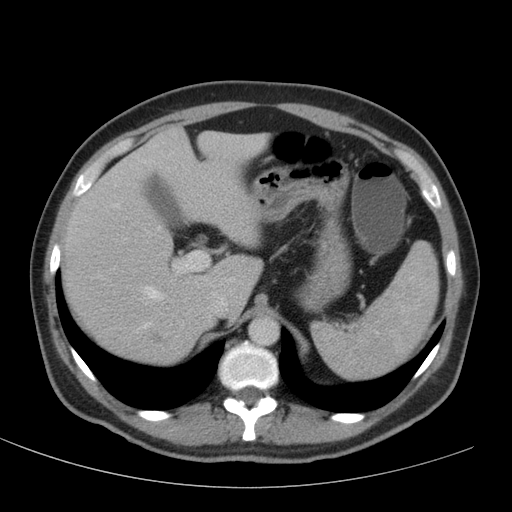

Abdomen, CT image

The liver is located at box(61, 127, 265, 362). The focal liver lesion is located at box(148, 333, 165, 344).